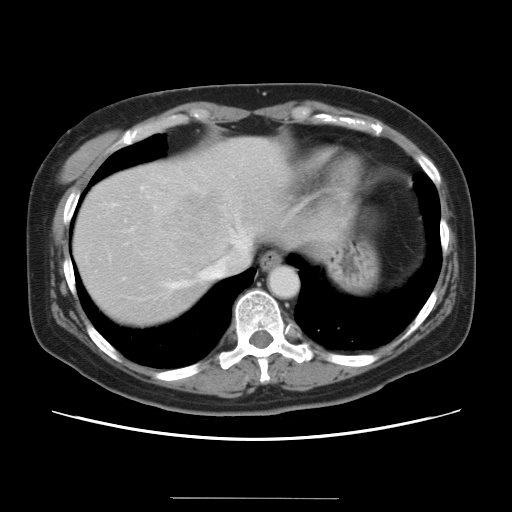
Abdomen; Computed tomography
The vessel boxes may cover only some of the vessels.
Hepatic vessel = <bbox>239, 228, 243, 234</bbox>, <bbox>154, 207, 155, 209</bbox>, <bbox>113, 204, 115, 206</bbox>, <bbox>229, 230, 233, 235</bbox>, <bbox>231, 240, 232, 242</bbox>, <bbox>168, 280, 187, 290</bbox>, <bbox>130, 228, 133, 230</bbox>, <bbox>199, 242, 247, 281</bbox>.
Liver tumor = <bbox>161, 195, 223, 255</bbox>.